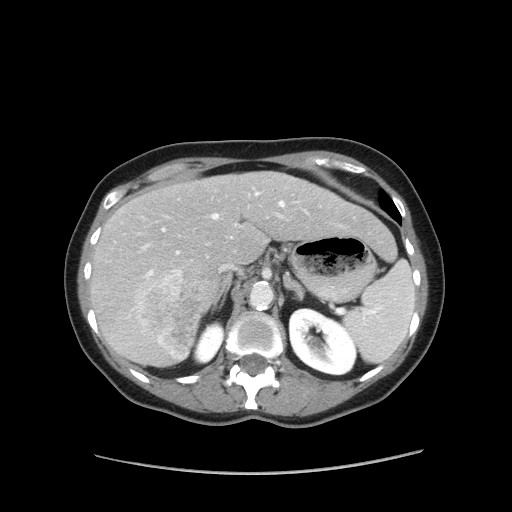 Computed tomography | Liver

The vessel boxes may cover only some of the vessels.
Hepatic vessel at left=279, top=202, right=284, bottom=206; left=176, top=251, right=179, bottom=253; left=228, top=236, right=232, bottom=238; left=212, top=213, right=218, bottom=218; left=163, top=228, right=165, bottom=230; left=256, top=193, right=258, bottom=195; left=142, top=244, right=148, bottom=249; left=219, top=263, right=233, bottom=270; left=277, top=214, right=282, bottom=217.
Liver tumor at left=130, top=266, right=214, bottom=359.